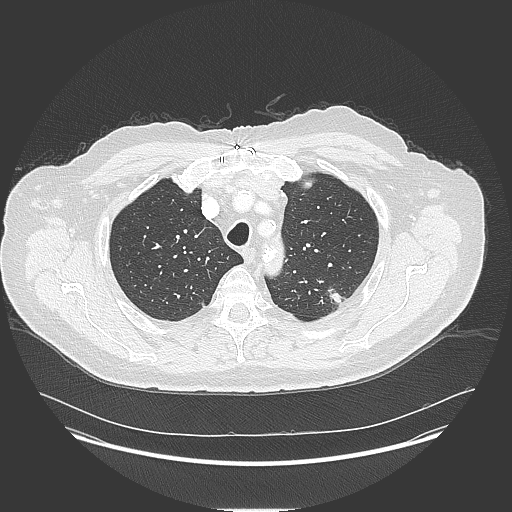

CT.

The lung tumor appears at <box>326,287,345,305</box>.